CT scan slice

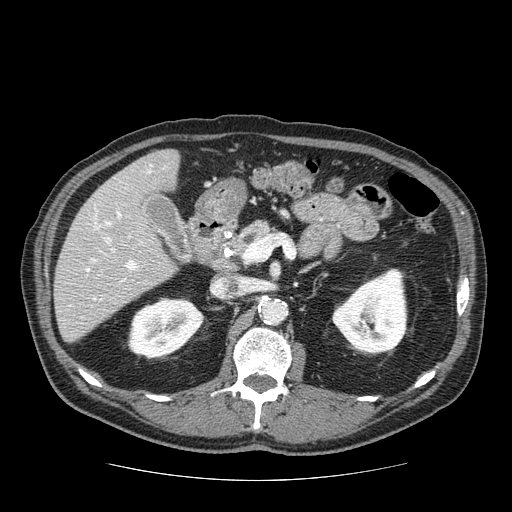
<segmentation>
  <pancreas>{"x1": 227, "y1": 220, "x2": 275, "y2": 254}</pancreas>
</segmentation>